Slice 84/264; CT; 512x512 px; Thorax
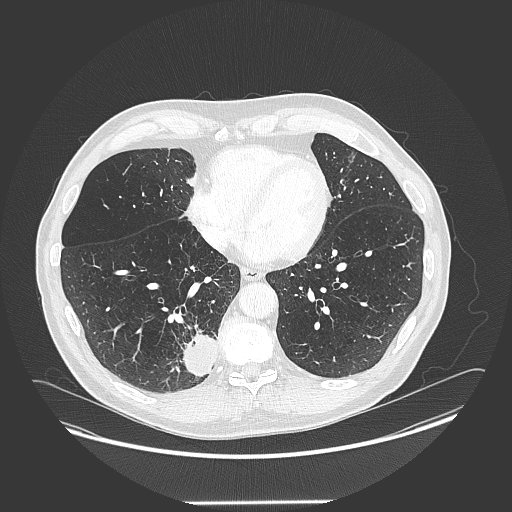 Segmented structures:
* lung tumor: (left=184, top=324, right=218, bottom=375)